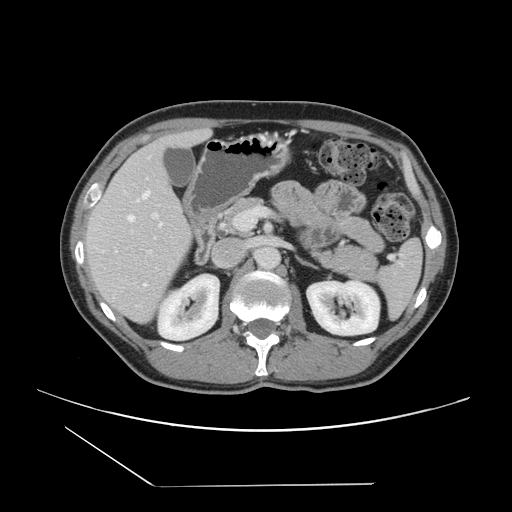

CT, Abdomen, Image size 512x512
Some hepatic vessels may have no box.
Hepatic vessel — [137, 305, 138, 306], [93, 247, 96, 248].